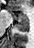 Medial temporal lobe, Image size 34x48, MR
Segmented structures:
* posterior hippocampus: 15,21,28,31
* anterior hippocampus: 11,12,27,20